FLAIR MR.
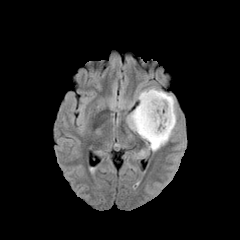
T1-weighted MRI.
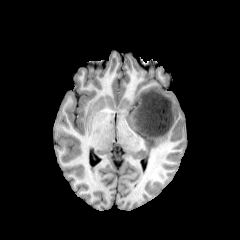
Post-contrast T1-weighted MR.
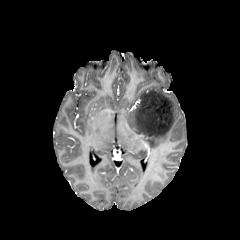
T2-weighted MRI.
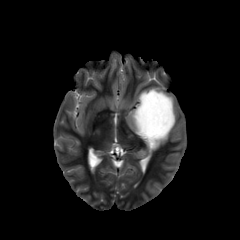
Head
The non-enhancing tumor core is at bbox=[132, 89, 173, 141]. The edema lies within bbox=[114, 83, 178, 150].